Head. Slice 69/155.
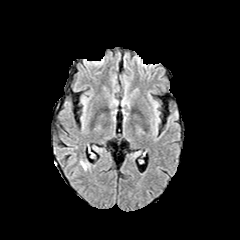
FLAIR MR.
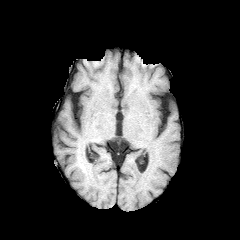
T1-weighted MR.
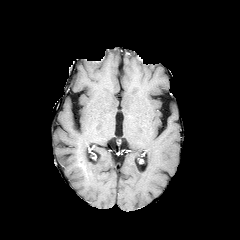
Post-contrast T1-weighted MR image.
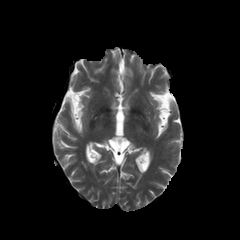
T2-weighted MRI.
Edema = bbox(80, 160, 90, 169).